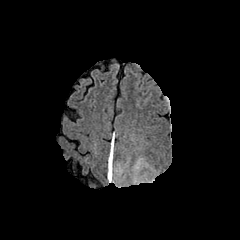
FLAIR MRI.
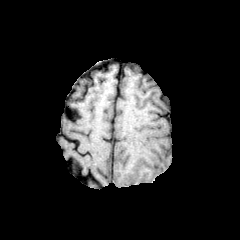
T1-weighted magnetic resonance.
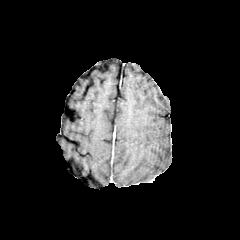
Post-contrast T1-weighted magnetic resonance.
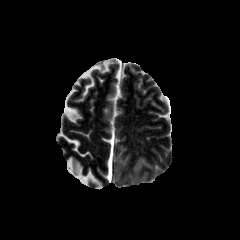
T2-weighted MRI.
Brain
The edema is bounded by 107,140,113,180.